Slice index 460. Computed tomography.
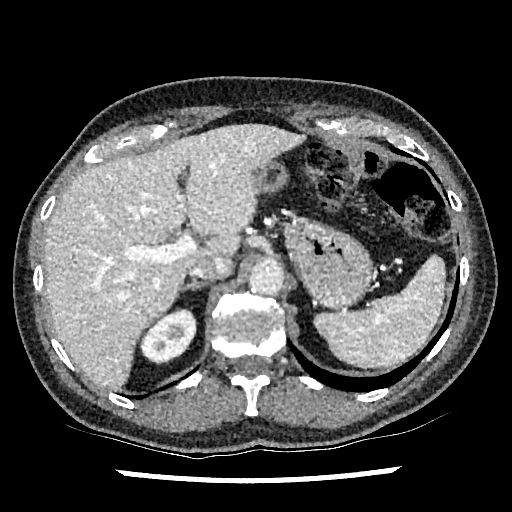

<segmentation>
  <kidney>x1=142, y1=311, x2=195, y2=360</kidney>
  <hepatic_lesion>x1=253, y1=164, x2=264, y2=175</hepatic_lesion>
  <liver>x1=44, y1=124, x2=305, y2=388</liver>
</segmentation>